Slice 22/45, CT slice
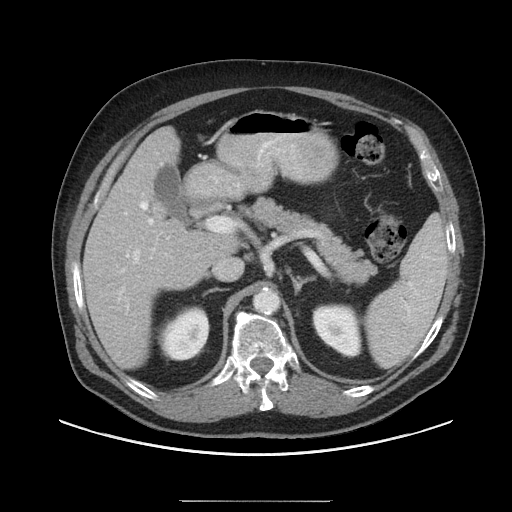
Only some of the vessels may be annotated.
Hepatic vessel = box(133, 250, 139, 263); box(149, 219, 152, 223); box(121, 287, 124, 292); box(122, 269, 124, 271); box(124, 212, 126, 214); box(152, 248, 154, 250); box(126, 255, 128, 256); box(140, 202, 147, 209).